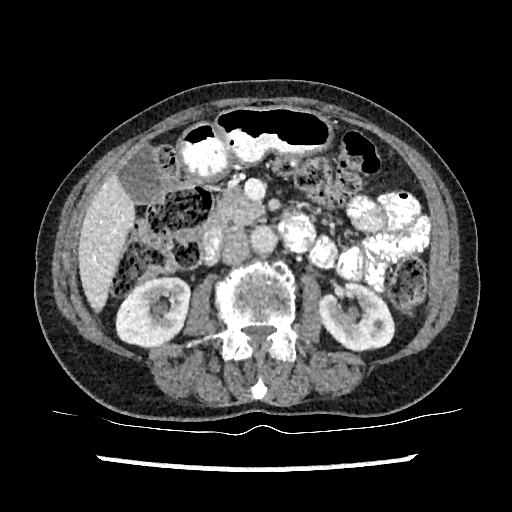
CT image

2 kidney regions are located at 320,284,393,349; 117,279,189,346. The liver is at 78,178,135,310.